Abdomen; CT scan slice

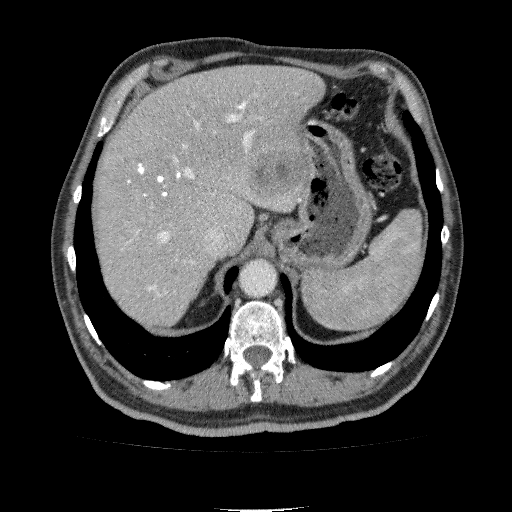 Findings:
* liver: bbox(95, 67, 324, 332)
* hepatic lesion: bbox(247, 146, 310, 199)